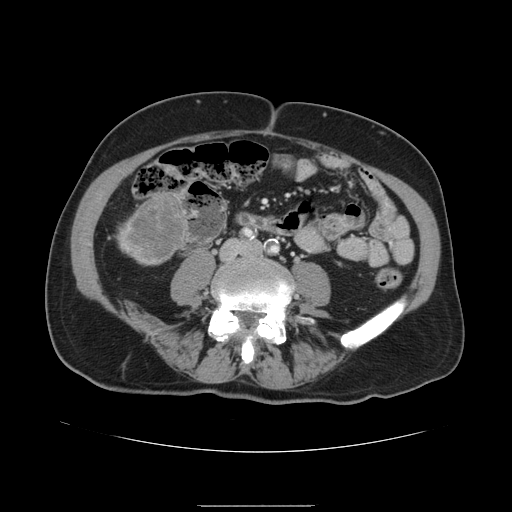 CT image, Liver, 512x512 px
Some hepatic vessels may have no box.
Liver tumor — box=[124, 194, 186, 261].